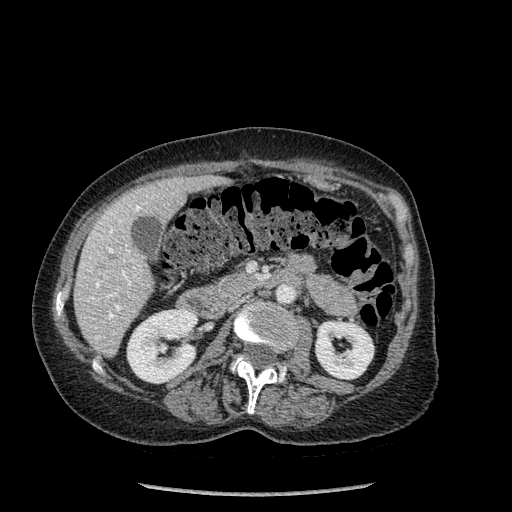
Image size 512x512 | CT scan slice
{"kidney": ["(127, 309, 197, 382)", "(316, 322, 373, 379)"], "liver": ["(74, 175, 231, 354)"], "bone": ["(55, 292, 64, 315)", "(93, 361, 102, 373)", "(231, 356, 285, 413)", "(234, 301, 298, 352)"]}